512x512 px. CT slice. Lower abdomen. Image width 407 mm.
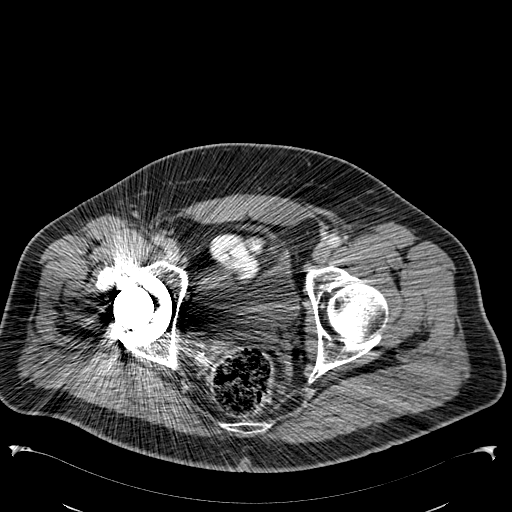 Urinary bladder: bbox(198, 220, 301, 327).